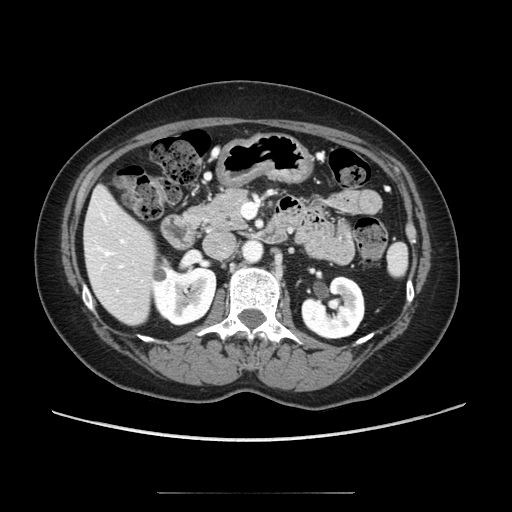
CT scan slice, 512x512 px
pancreas: (left=184, top=189, right=247, bottom=230)